Image width 500 mm, Computed tomography, Slice index 196, Chest
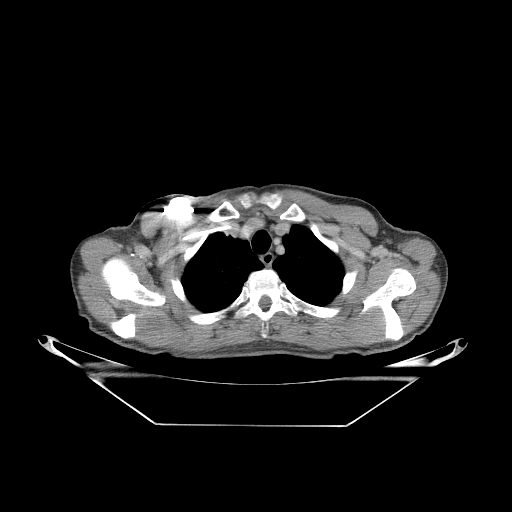

12 bone regions are bounded by [190, 310, 223, 323], [280, 204, 334, 250], [304, 303, 338, 317], [162, 197, 193, 226], [266, 195, 280, 208], [362, 269, 415, 339], [102, 258, 164, 306], [343, 271, 356, 293], [182, 202, 238, 259], [237, 270, 297, 329], [171, 279, 184, 300], [111, 314, 135, 337]. 2 lung regions are bounded by [181, 232, 262, 312], [273, 224, 344, 305].